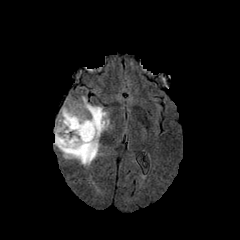
FLAIR MR.
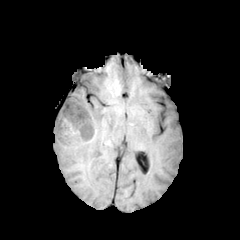
T1-weighted MR image of the same slice.
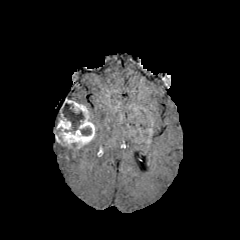
Post-contrast T1-weighted MR image.
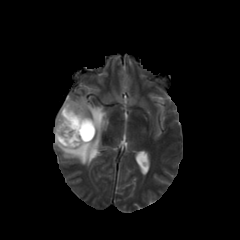
T2-weighted magnetic resonance.
Image size 240x240
Enhancing tumor: 54 98 95 149.
Edema: 54 95 110 168.
Non-enhancing tumor core: 62 103 92 136.